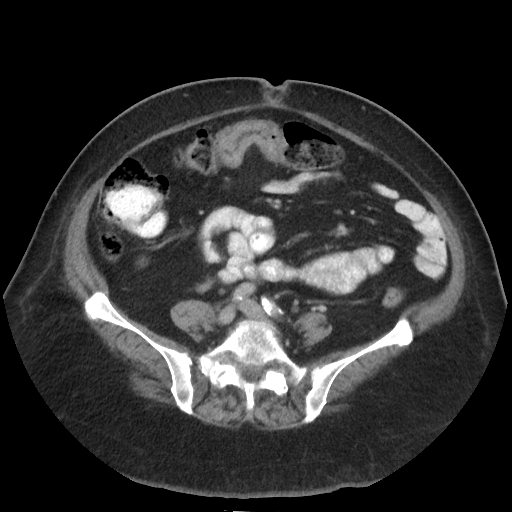

Computed tomography
The colon tumor appears at [215, 120, 288, 167].